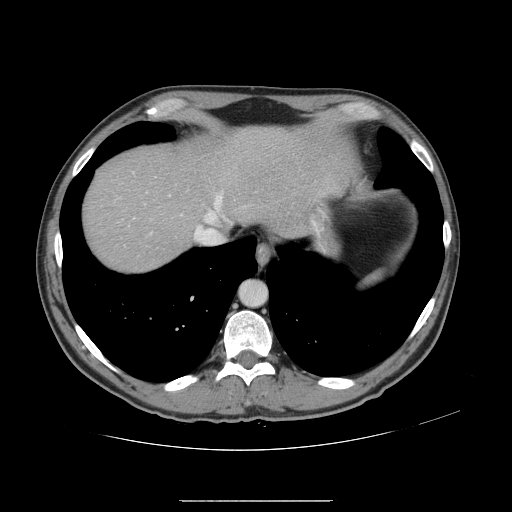
512x512 px; CT
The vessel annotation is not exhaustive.
Segmented structures:
• hepatic vessel: bbox=[195, 228, 220, 243]; bbox=[203, 194, 221, 223]